Head, Field of view 240 mm wide, 1.00 mm slice spacing
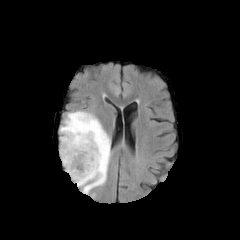
FLAIR magnetic resonance.
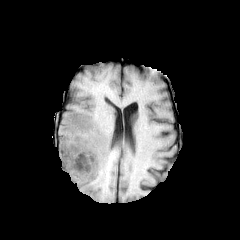
Same slice, T1-weighted MR image.
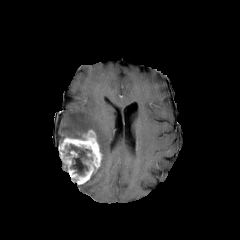
Post-contrast T1-weighted MR.
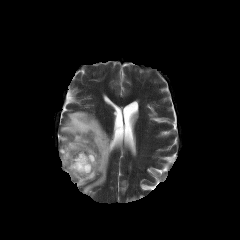
Same slice, T2-weighted MRI.
Edema at 59 111 110 194.
Non-enhancing tumor core at 71 150 87 173.
Enhancing tumor at 59 130 102 184.